512x512 px, Computed tomography

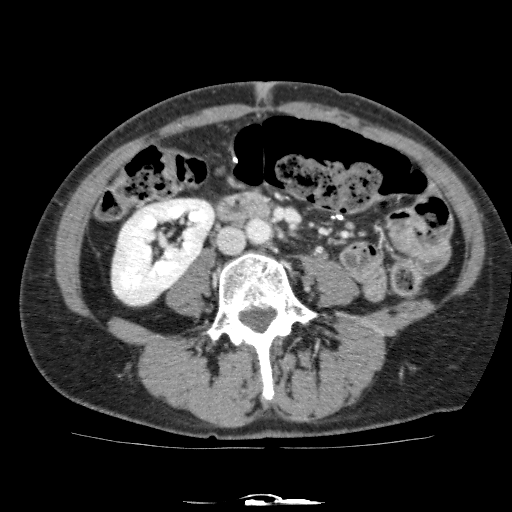

The kidney is at region(112, 199, 213, 304).